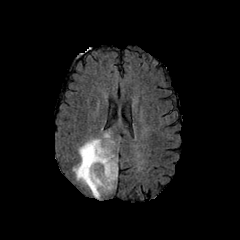
FLAIR magnetic resonance.
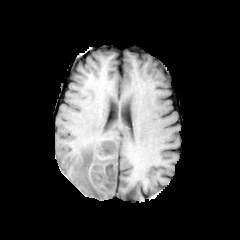
Same slice, T1-weighted MRI.
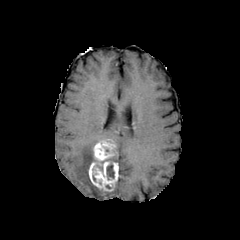
Same slice, post-contrast T1-weighted magnetic resonance.
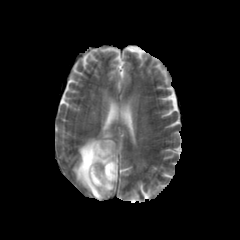
T2-weighted magnetic resonance.
240x240
<segmentation>
  <enhancing_tumor>region(88, 139, 118, 192)</enhancing_tumor>
  <edema>region(73, 138, 103, 198); region(103, 132, 110, 138)</edema>
  <non-enhancing_tumor_core>region(107, 165, 114, 177)</non-enhancing_tumor_core>
</segmentation>